Slice index 76.
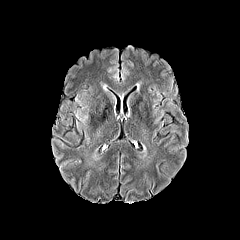
FLAIR MR image.
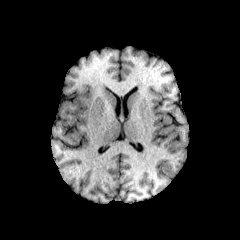
T1-weighted MR image of the same slice.
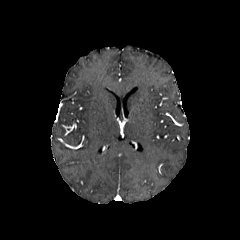
Post-contrast T1-weighted MR of the same slice.
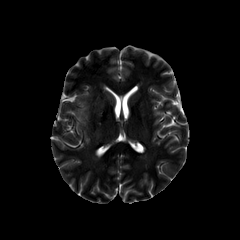
T2-weighted MRI.
Edema at box(77, 122, 87, 137); box(75, 110, 88, 122).